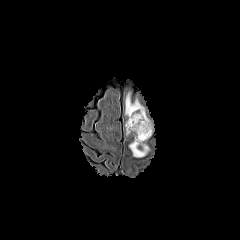
FLAIR MR.
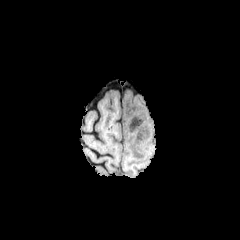
Same slice, T1-weighted magnetic resonance.
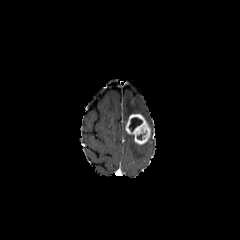
Post-contrast T1-weighted MR image.
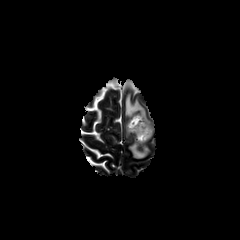
Same slice, T2-weighted MR.
The enhancing tumor is located at (x1=125, y1=114, x2=151, y2=144). The non-enhancing tumor core is bounded by (x1=129, y1=117, x2=142, y2=131). 3 edema regions are bounded by (x1=124, y1=93, x2=145, y2=117), (x1=128, y1=142, x2=148, y2=158), (x1=145, y1=118, x2=153, y2=130).